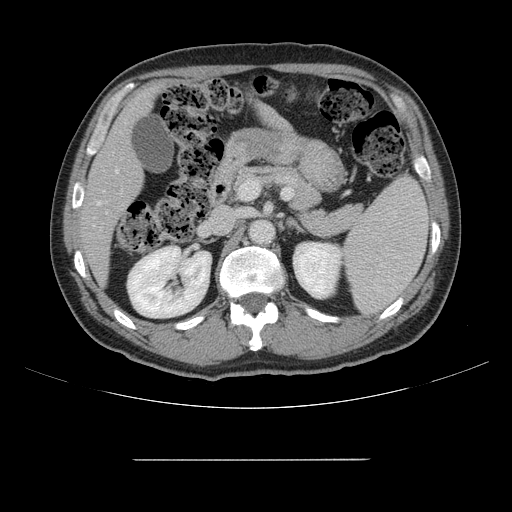 CT slice

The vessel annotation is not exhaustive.
hepatic vessel: <box>116,168,117,172</box>, <box>97,202,100,204</box>